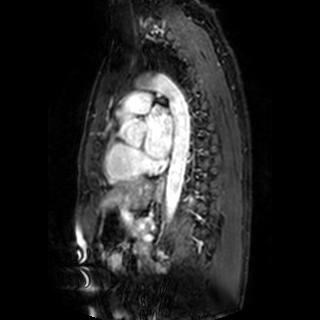 MR
The left atrium is at box(143, 106, 172, 158).